Slice 38/100; CT scan slice; Abdomen
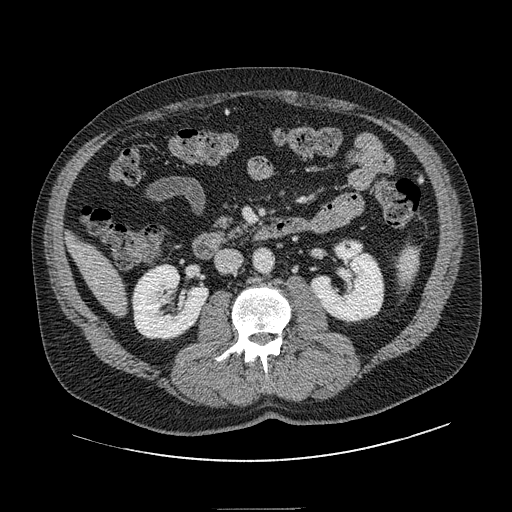

Pancreas: 216,217,250,235.